36x55 | MR

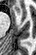 anterior hippocampus: {"x1": 13, "y1": 7, "x2": 20, "y2": 14}